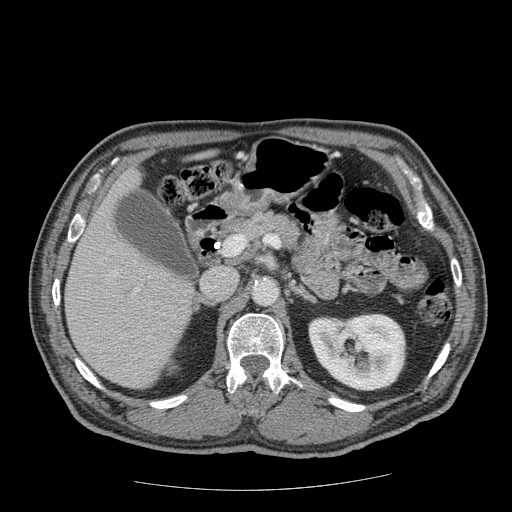
Abdomen, CT
The pancreas appears at (235,209,305,254).